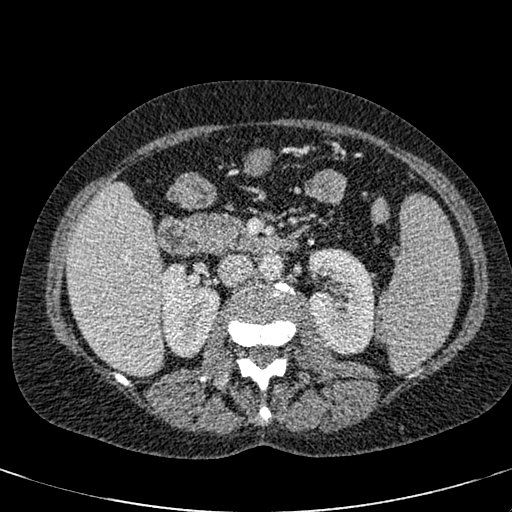

Computed tomography. The liver appears at rect(66, 183, 163, 375). 2 kidney regions are bounded by rect(162, 264, 219, 355); rect(308, 249, 373, 353).